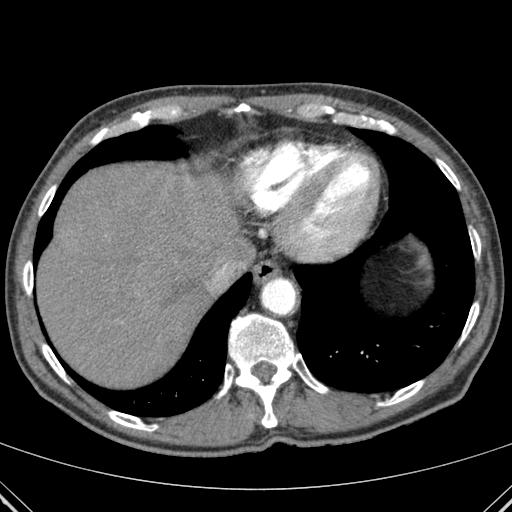

CT scan slice
Bone — 379,381,423,405; 236,103,249,111; 470,230,480,257; 90,129,105,144; 216,314,328,427; 23,261,33,294; 42,344,67,381; 108,411,157,431; 38,185,55,215; 436,159,459,189; 460,302,479,342; 378,120,396,133.
Lung — 294,128,474,392; 36,125,186,261; 41,273,251,416.
Liver — 35,166,244,388.